Abdomen. CT scan slice. Slice index 414. 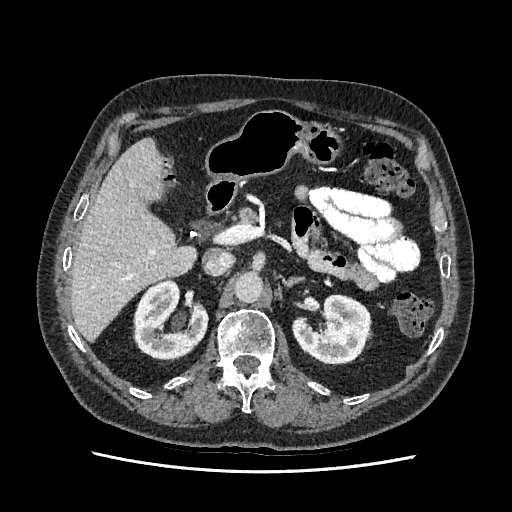

Liver: bounding box (x1=72, y1=138, x2=195, y2=341).
Kidney: bounding box (x1=293, y1=295, x2=369, y2=363), (x1=135, y1=281, x2=207, y2=358).